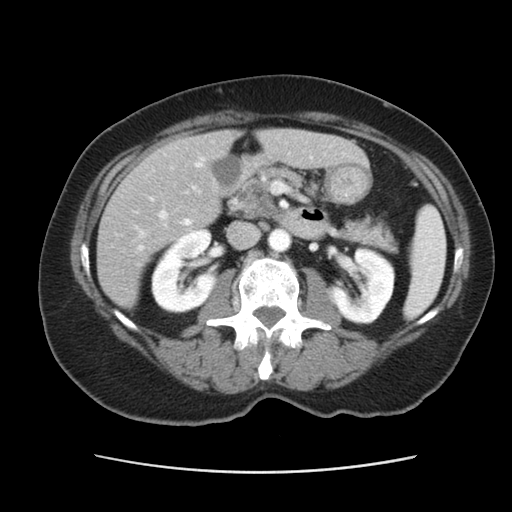 Image size 512x512; CT image; Liver
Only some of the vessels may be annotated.
hepatic vessel: left=278, top=184, right=283, bottom=189; left=244, top=227, right=257, bottom=237; left=160, top=212, right=166, bottom=218; left=192, top=187, right=199, bottom=193; left=140, top=230, right=145, bottom=235; left=196, top=157, right=204, bottom=167; left=184, top=219, right=190, bottom=224; left=150, top=197, right=153, bottom=200; left=139, top=246, right=143, bottom=249